Liver. CT.

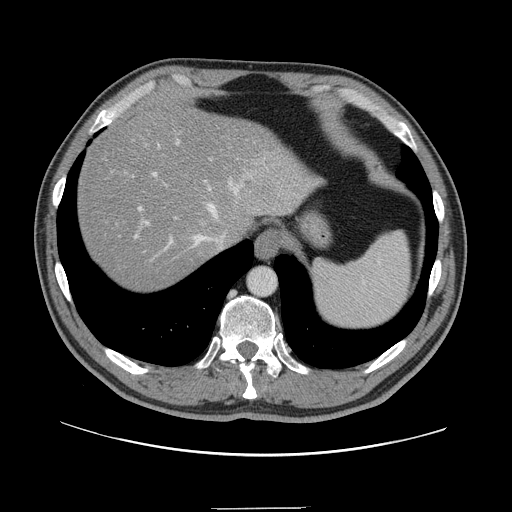 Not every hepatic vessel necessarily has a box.
{
  "hepatic_vessel": [
    "(x1=168, y1=239, x2=172, y2=246)",
    "(x1=205, y1=181, x2=207, y2=184)",
    "(x1=192, y1=236, x2=209, y2=247)",
    "(x1=177, y1=141, x2=179, y2=143)",
    "(x1=208, y1=186, x2=210, y2=189)",
    "(x1=247, y1=173, x2=249, y2=175)",
    "(x1=135, y1=235, x2=137, y2=238)",
    "(x1=230, y1=182, x2=242, y2=193)",
    "(x1=154, y1=173, x2=156, y2=176)",
    "(x1=142, y1=220, x2=148, y2=224)",
    "(x1=131, y1=176, x2=133, y2=177)",
    "(x1=210, y1=158, x2=212, y2=159)",
    "(x1=208, y1=205, x2=217, y2=215)",
    "(x1=139, y1=207, x2=142, y2=211)",
    "(x1=166, y1=247, x2=167, y2=249)"
  ]
}